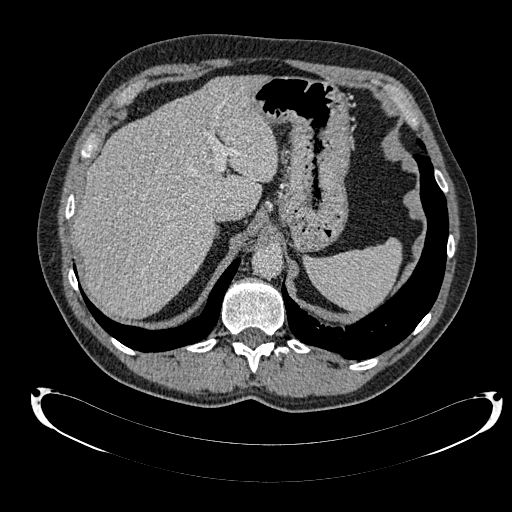
Liver | CT
Liver — l=74, t=76, r=278, b=317.